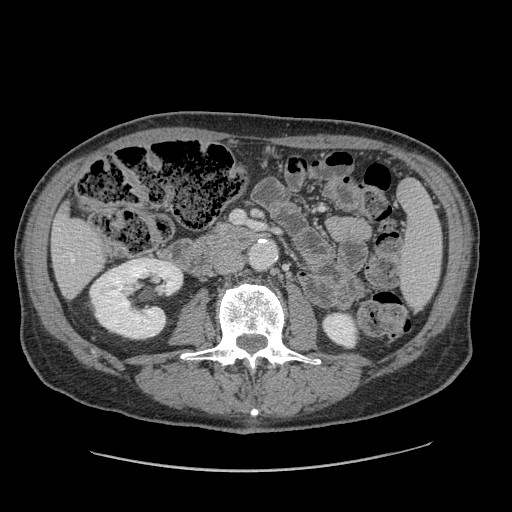

CT. Abdomen.

Annotated regions:
• pancreas: (left=213, top=224, right=235, bottom=234)